FLAIR magnetic resonance.
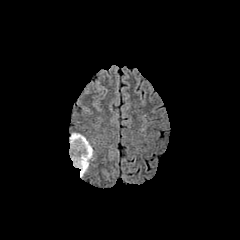
T1-weighted MRI.
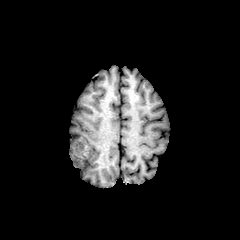
Post-contrast T1-weighted MRI.
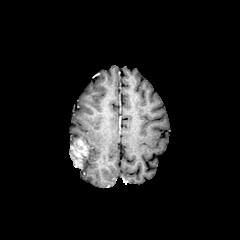
T2-weighted MRI.
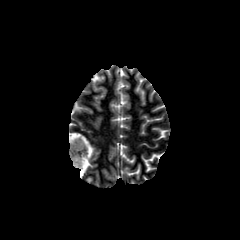
Brain
Segmented structures:
* non-enhancing tumor core: <box>71,144,86,159</box>
* edema: <box>70,130,95,176</box>
* enhancing tumor: <box>75,153,81,168</box>